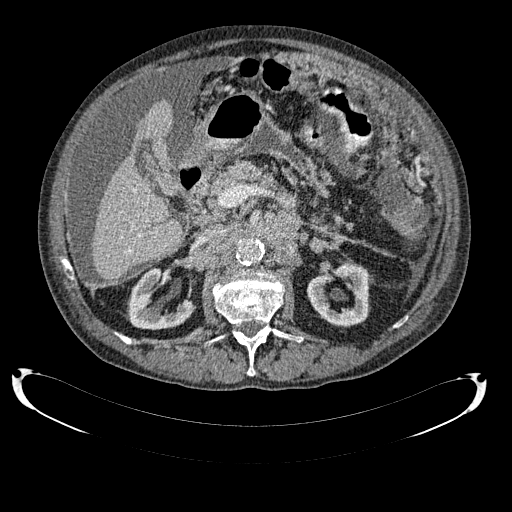

CT scan slice
2 liver regions are bounded by l=138, t=100, r=173, b=147; l=93, t=151, r=183, b=279. 2 kidney regions are bounded by l=129, t=268, r=193, b=329; l=307, t=263, r=368, b=326.